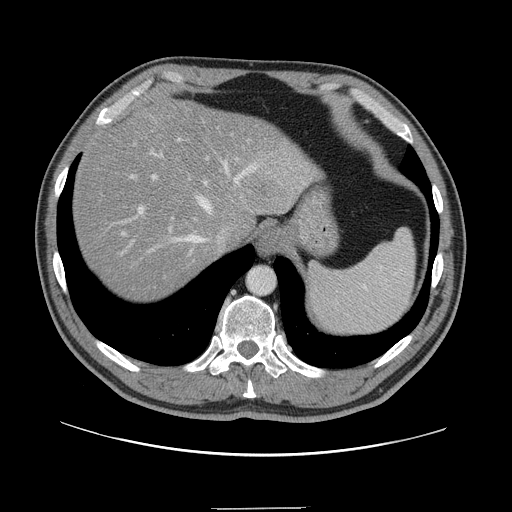

Computed tomography
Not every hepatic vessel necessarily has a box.
13 hepatic vessel regions are bounded by box=[139, 206, 143, 215]; box=[122, 232, 124, 234]; box=[190, 251, 191, 253]; box=[199, 197, 211, 211]; box=[223, 162, 228, 173]; box=[123, 221, 128, 222]; box=[170, 235, 203, 244]; box=[204, 181, 207, 184]; box=[130, 176, 135, 178]; box=[152, 152, 162, 157]; box=[233, 165, 255, 184]; box=[178, 139, 180, 141]; box=[153, 175, 156, 178].